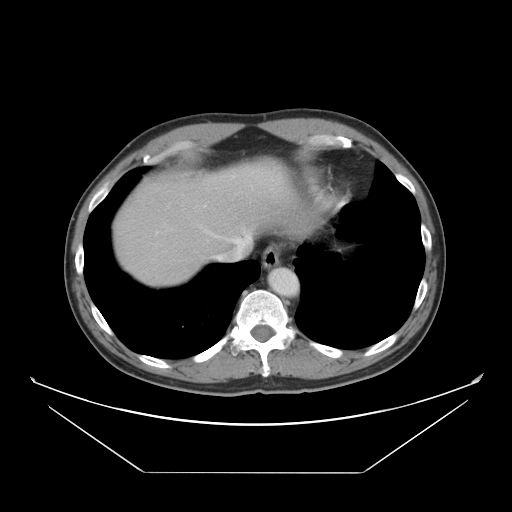 Computed tomography | Abdomen
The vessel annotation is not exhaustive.
{"hepatic_vessel": ["x1=213 y1=254 x2=228 y2=259", "x1=204 y1=229 x2=251 y2=259"]}